FLAIR MRI.
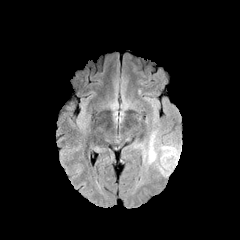
T1-weighted MRI.
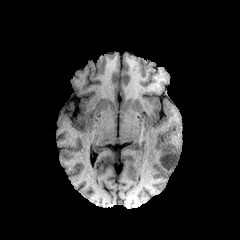
Post-contrast T1-weighted MR image.
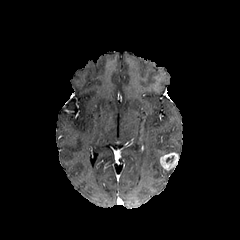
T2-weighted MRI.
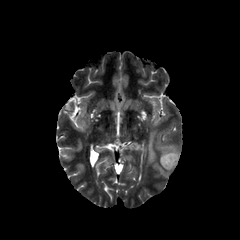
Image size 240x240.
Edema: left=161, top=146, right=178, bottom=152; left=158, top=166, right=171, bottom=177; left=142, top=131, right=156, bottom=163.
Enhancing tumor: left=159, top=152, right=179, bottom=170.